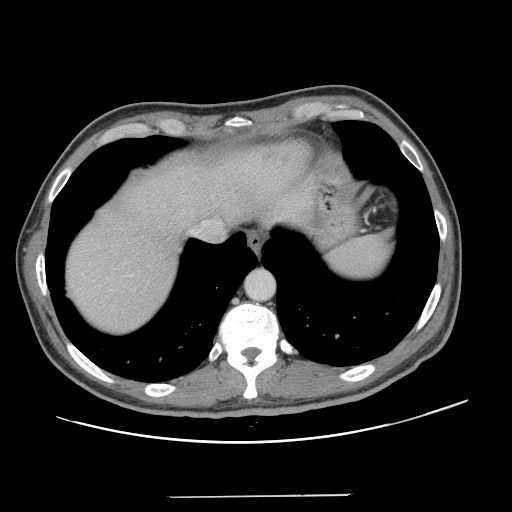
Computed tomography; Liver
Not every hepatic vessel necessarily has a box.
hepatic_vessel:
  - bbox=[191, 230, 192, 232]